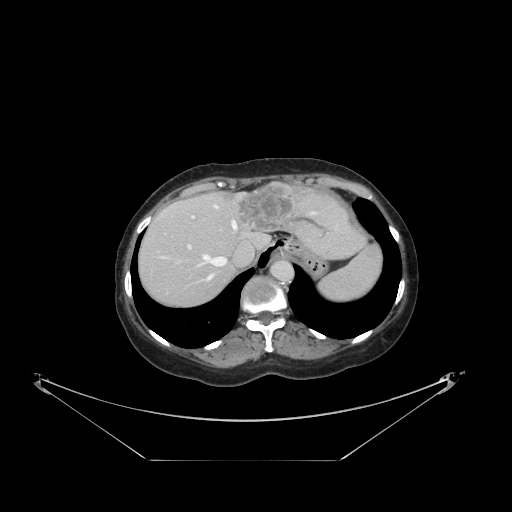

512x512 px, Computed tomography
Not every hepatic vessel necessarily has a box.
The liver tumor is bounded by left=234, top=183, right=296, bottom=231. 9 hepatic vessel regions appear at left=207, top=274, right=213, bottom=280; left=188, top=245, right=191, bottom=248; left=214, top=204, right=216, bottom=207; left=198, top=254, right=227, bottom=266; left=192, top=216, right=194, bottom=218; left=312, top=212, right=315, bottom=214; left=234, top=244, right=253, bottom=263; left=231, top=219, right=237, bottom=230; left=160, top=257, right=164, bottom=257.